MRI slice; Cardiac; Slice 70/120 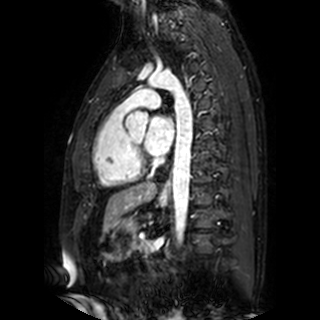 The left atrium is bounded by x1=145 y1=116 x2=173 y2=154.